Slice index 40. Computed tomography.

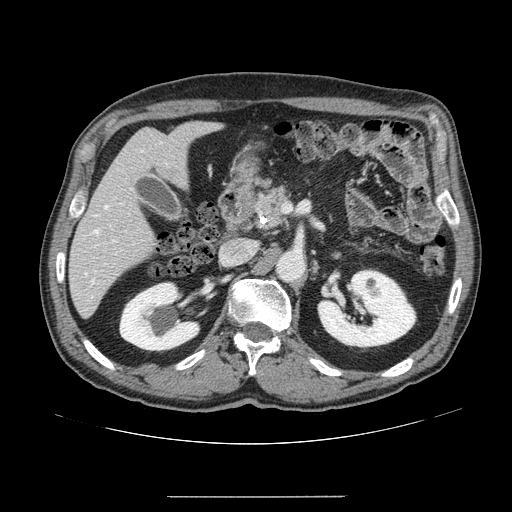

Pancreas: bounding box <bbox>250, 184, 293, 232</bbox>.